240x240, Image width 240 mm, Slice 70 of 155
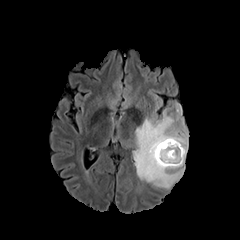
FLAIR MR image.
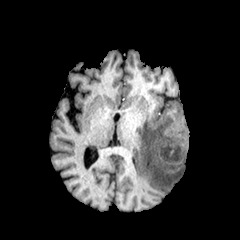
T1-weighted MR image.
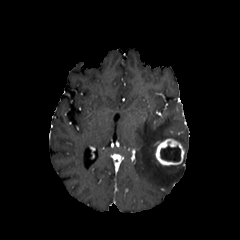
Same slice, post-contrast T1-weighted MRI.
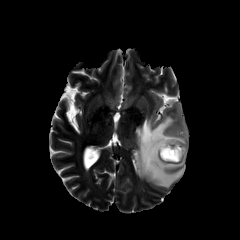
T2-weighted MRI of the same slice.
The non-enhancing tumor core lies within left=160, top=145, right=181, bottom=162. The edema is bounded by left=134, top=112, right=188, bottom=188. The enhancing tumor lies within left=155, top=138, right=184, bottom=165.